Slice 36/42. Image size 512x512. Computed tomography. Abdomen. 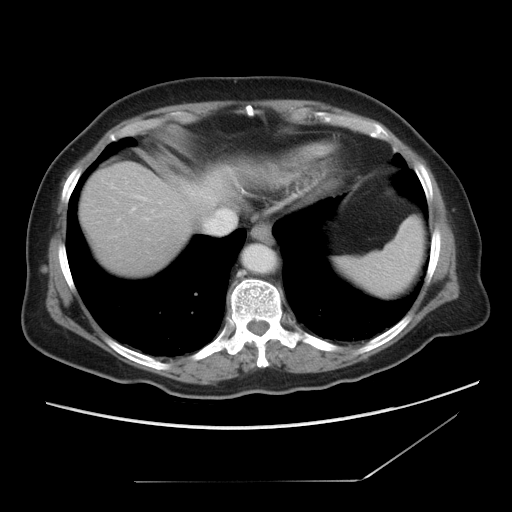 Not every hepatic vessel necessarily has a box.
The hepatic vessel is located at left=209, top=209, right=233, bottom=223.